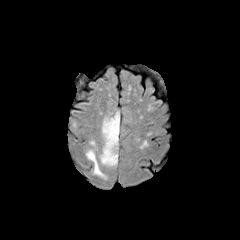
FLAIR MRI.
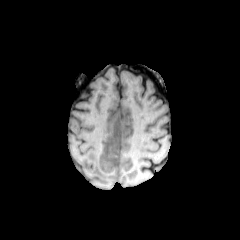
Same slice, T1-weighted MR.
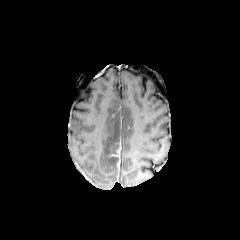
Same slice, post-contrast T1-weighted MR image.
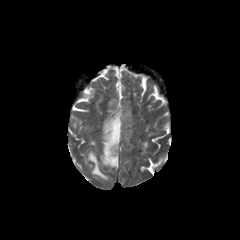
T2-weighted MRI.
enhancing_tumor:
  - l=112, t=143, r=121, b=168
non-enhancing_tumor_core:
  - l=109, t=142, r=119, b=166
edema:
  - l=86, t=140, r=107, b=179
  - l=99, t=111, r=119, b=167